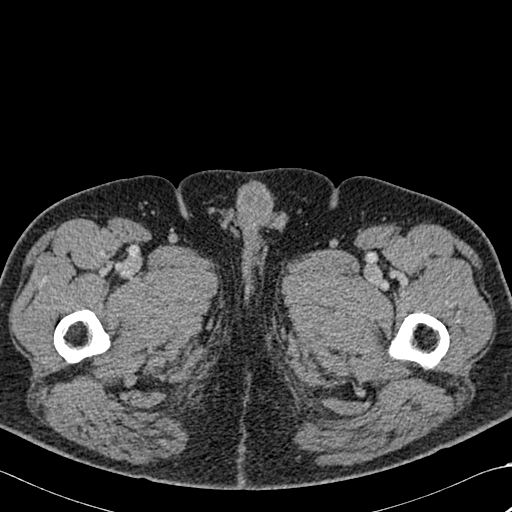
CT image
Annotated regions:
* bone: 389 312 449 367, 54 310 109 362